240x240
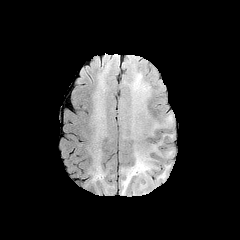
FLAIR magnetic resonance.
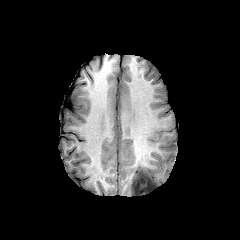
T1-weighted magnetic resonance of the same slice.
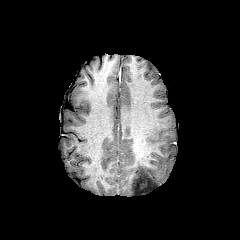
Post-contrast T1-weighted MRI.
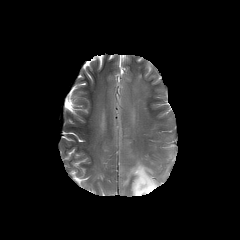
Same slice, T2-weighted MRI.
{"non-enhancing_tumor_core": ["bbox=[132, 166, 155, 193]"], "edema": ["bbox=[121, 155, 155, 194]", "bbox=[157, 164, 170, 181]"]}